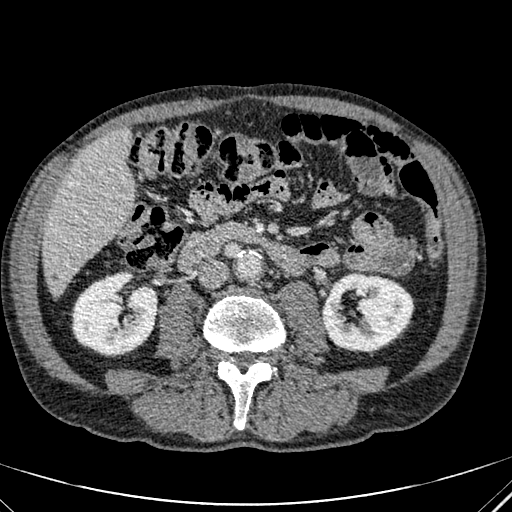

Liver, CT scan slice
Liver — l=43, t=131, r=133, b=295.
Kidney — l=323, t=275, r=412, b=350; l=73, t=274, r=156, b=353.